FLAIR MRI.
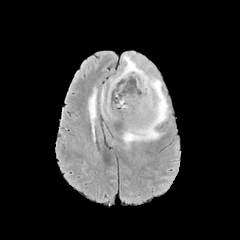
T1-weighted MRI.
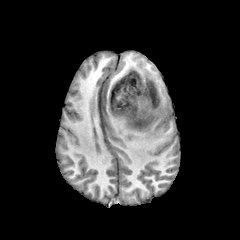
Post-contrast T1-weighted MR image.
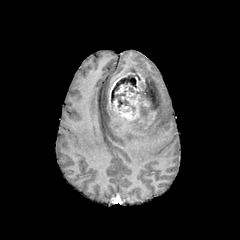
T2-weighted MRI.
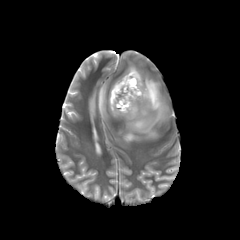
<segmentation>
  <edema>x1=101, y1=87, x2=120, y2=116; x1=89, y1=88, x2=96, y2=140; x1=110, y1=52, x2=169, y2=143</edema>
  <enhancing_tumor>x1=113, y1=94, x2=139, y2=121</enhancing_tumor>
  <non-enhancing_tumor_core>x1=110, y1=73, x2=153, y2=124</non-enhancing_tumor_core>
</segmentation>